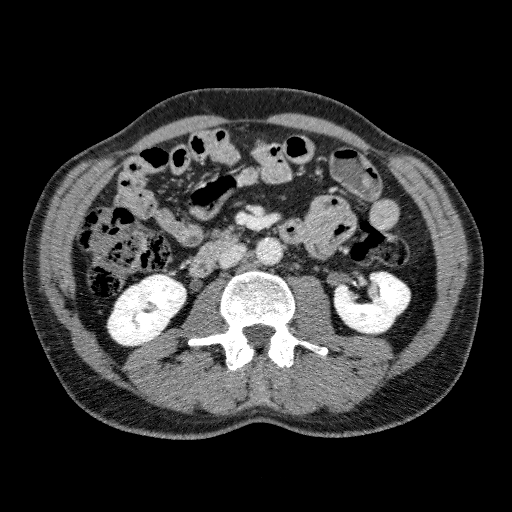
CT image | 512x512

kidney:
  - 108,275,185,345
  - 334,272,409,332